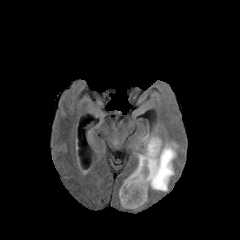
FLAIR MRI.
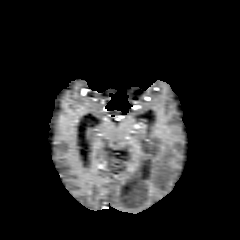
T1-weighted MRI.
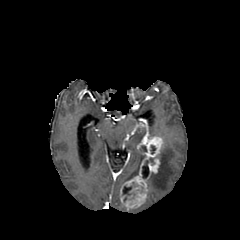
Same slice, post-contrast T1-weighted MR image.
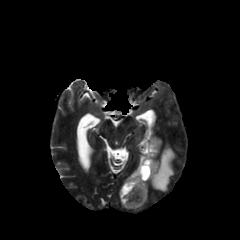
T2-weighted MR image.
Head.
{
  "edema": [
    "148, 143, 176, 192",
    "124, 154, 144, 182"
  ],
  "non-enhancing_tumor_core": [
    "122, 183, 133, 195",
    "142, 161, 149, 178",
    "139, 146, 146, 154"
  ],
  "enhancing_tumor": [
    "119, 137, 162, 209"
  ]
}